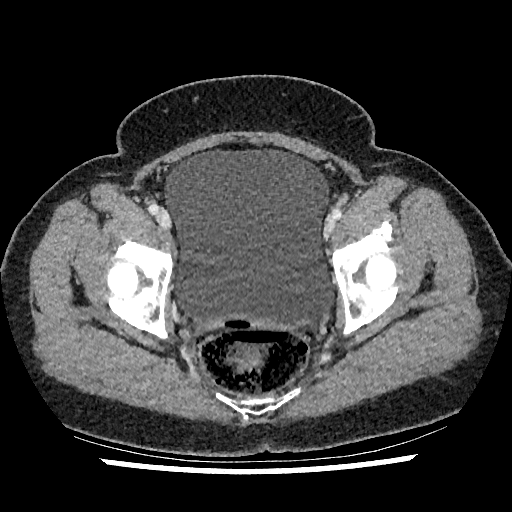

CT image; Lower abdomen
Urinary bladder — [165,149,334,329].